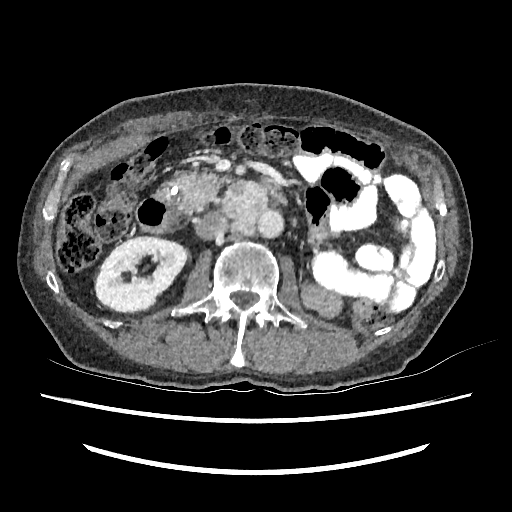

Computed tomography
Kidney: bounding box <bbox>96, 237, 186, 311</bbox>.